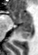 MR | Image size 38x55

posterior hippocampus: (left=19, top=25, right=31, bottom=37) | anterior hippocampus: (left=11, top=10, right=31, bottom=24)